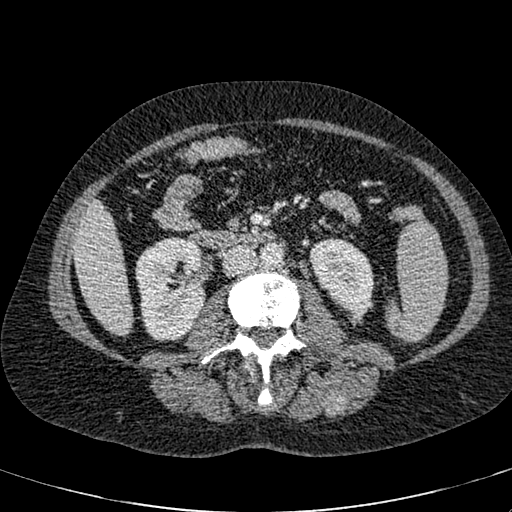
CT slice.

Kidney — left=310, top=239, right=373, bottom=316; left=136, top=238, right=204, bottom=339.
Liver — left=75, top=202, right=133, bottom=333.